FLAIR MRI.
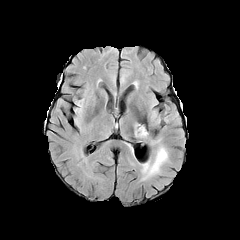
T1-weighted MR image.
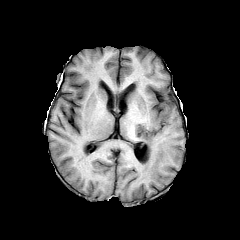
Post-contrast T1-weighted MR.
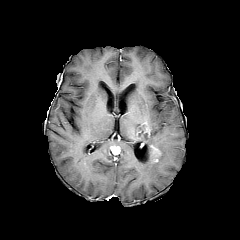
T2-weighted magnetic resonance.
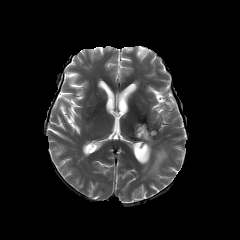
Edema: bounding box box(140, 145, 169, 179); box(138, 125, 150, 139).
Non-enhancing tumor core: bounding box box(137, 126, 147, 136).